FLAIR MR image.
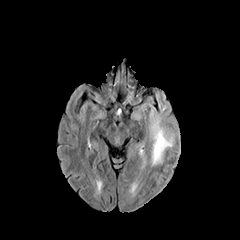
T1-weighted MR image.
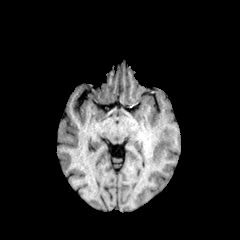
Post-contrast T1-weighted MR image.
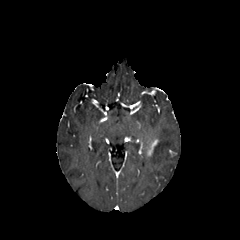
T2-weighted magnetic resonance.
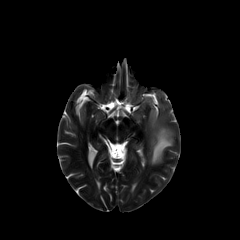
240x240 px; Head
Enhancing tumor: 146, 134, 158, 155.
Edema: 149, 127, 173, 164.